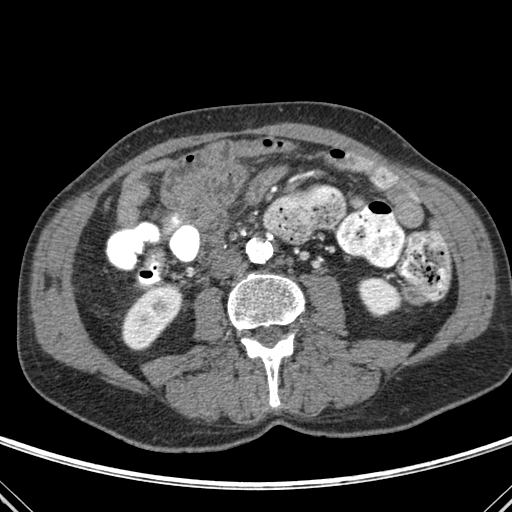

Abdomen; Image size 512x512; CT scan slice
2 kidney regions appear at <box>123,287,180,348</box>, <box>360,279,395,314</box>. 2 bone regions are bounded by <box>241,334,294,407</box>, <box>227,273,304,331</box>.